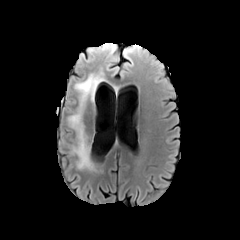
FLAIR MR image.
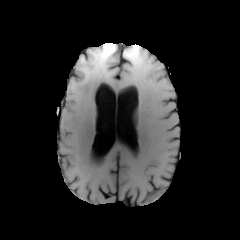
T1-weighted MR image.
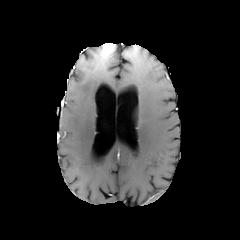
Same slice, post-contrast T1-weighted MR image.
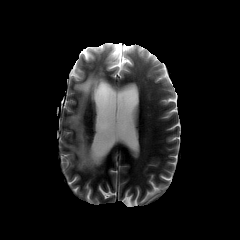
Same slice, T2-weighted magnetic resonance.
Image size 240x240
<segmentation>
  <enhancing_tumor>rect(101, 46, 114, 61)</enhancing_tumor>
  <non-enhancing_tumor_core>rect(104, 44, 116, 67); rect(86, 46, 105, 59)</non-enhancing_tumor_core>
  <edema>rect(77, 55, 83, 67); rect(85, 57, 105, 62); rect(68, 66, 105, 170); rect(106, 46, 144, 73)</edema>
</segmentation>